FLAIR MRI.
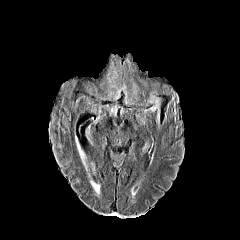
T1-weighted magnetic resonance.
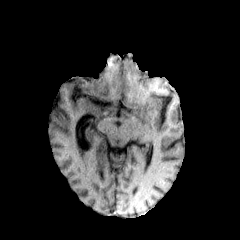
Post-contrast T1-weighted magnetic resonance.
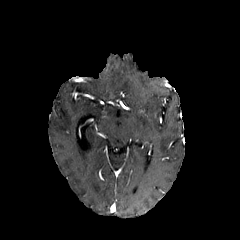
T2-weighted MR.
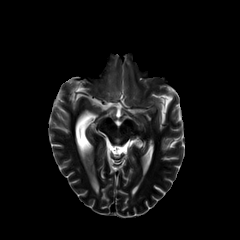
Head
Edema — (left=115, top=89, right=121, bottom=102), (left=144, top=91, right=161, bottom=121), (left=107, top=107, right=116, bottom=115), (left=133, top=83, right=140, bottom=95).